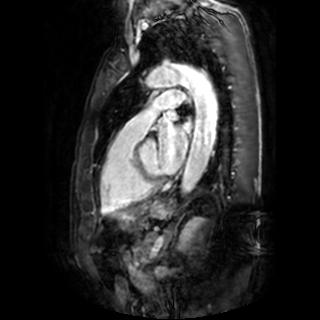 320x320, MRI
Left atrium: bounding box rect(183, 123, 189, 131); rect(159, 126, 187, 174); rect(166, 110, 177, 119).